CT image. Image size 512x512. Abdomen.
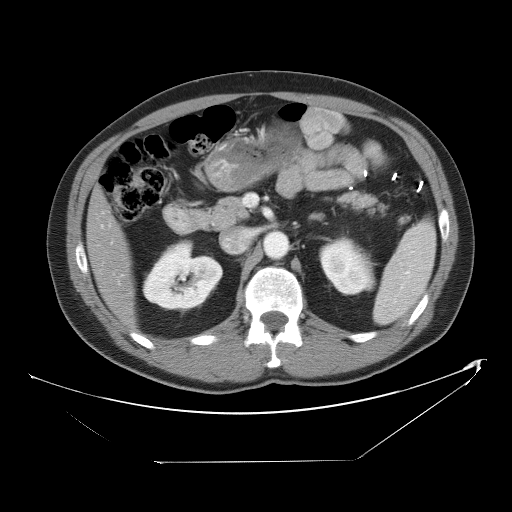
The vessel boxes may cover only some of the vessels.
<segmentation>
  <hepatic_vessel>bbox(120, 274, 122, 275); bbox(111, 241, 112, 243); bbox(108, 222, 110, 226)</hepatic_vessel>
</segmentation>